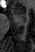

Image size 35x52 | MRI
anterior_hippocampus:
  - 11,7,24,18
  - 23,15,24,18